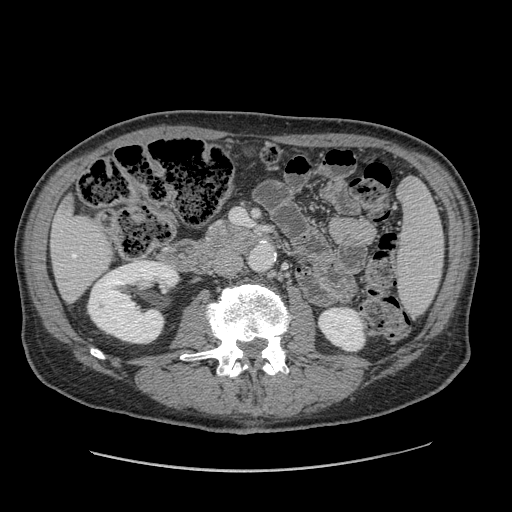

Computed tomography
<segmentation>
  <pancreas>l=208, t=222, r=244, b=239</pancreas>
</segmentation>